Brain
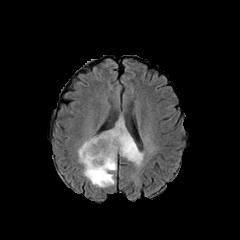
FLAIR MRI.
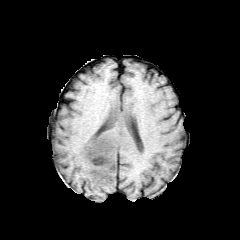
Same slice, T1-weighted MR.
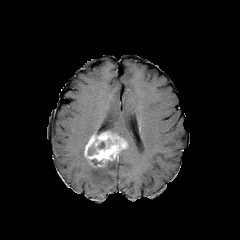
Same slice, post-contrast T1-weighted MR.
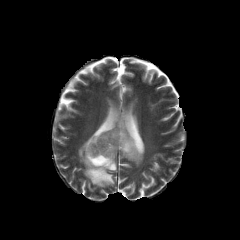
T2-weighted MR.
2 edema regions are bounded by 108 114 144 166, 77 134 116 188. The enhancing tumor is located at 84 131 128 167.